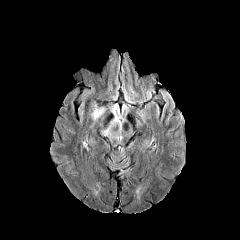
FLAIR MR.
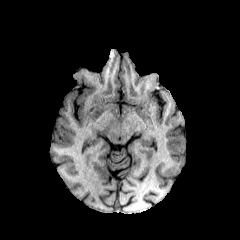
Same slice, T1-weighted MR.
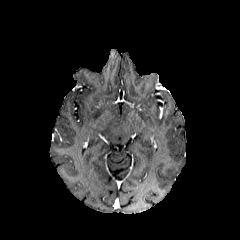
Post-contrast T1-weighted MR image.
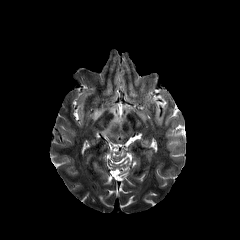
Same slice, T2-weighted magnetic resonance.
240x240
The edema lies within {"x1": 93, "y1": 108, "x2": 103, "y2": 117}.